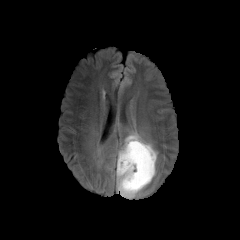
FLAIR magnetic resonance.
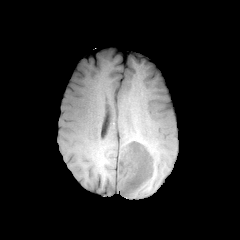
T1-weighted magnetic resonance.
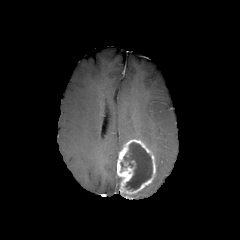
Post-contrast T1-weighted MRI.
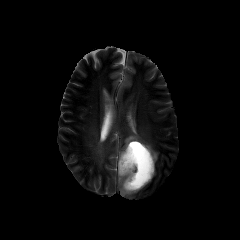
T2-weighted magnetic resonance of the same slice.
Head
{"enhancing_tumor": ["(x1=117, y1=139, x2=156, y2=197)"], "non-enhancing_tumor_core": ["(x1=124, y1=142, x2=152, y2=189)"], "edema": ["(x1=112, y1=141, x2=123, y2=167)", "(x1=114, y1=169, x2=119, y2=190)", "(x1=123, y1=125, x2=158, y2=163)"]}